Slice index 83
FLAIR MR.
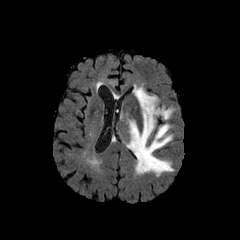
T1-weighted MR.
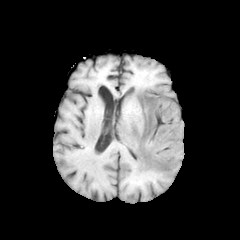
Post-contrast T1-weighted MR.
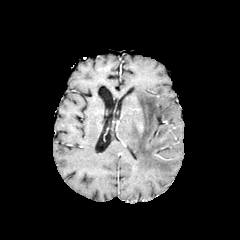
T2-weighted magnetic resonance.
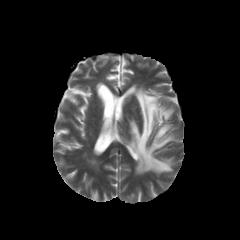
The edema is bounded by (x1=126, y1=84, x2=175, y2=175).